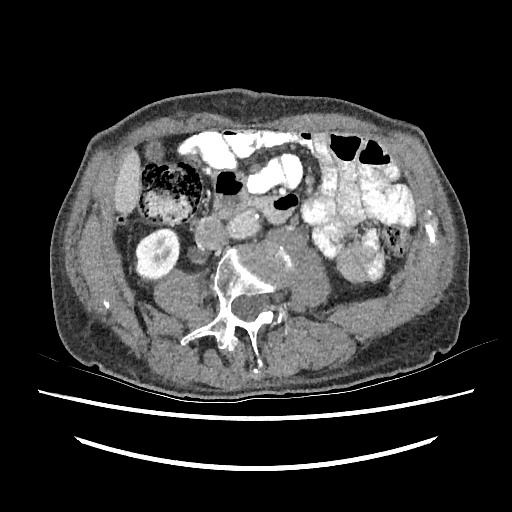
CT slice. Liver.
The kidney is located at rect(136, 229, 178, 278). The liver is at rect(114, 150, 139, 213).